512x512; CT scan slice 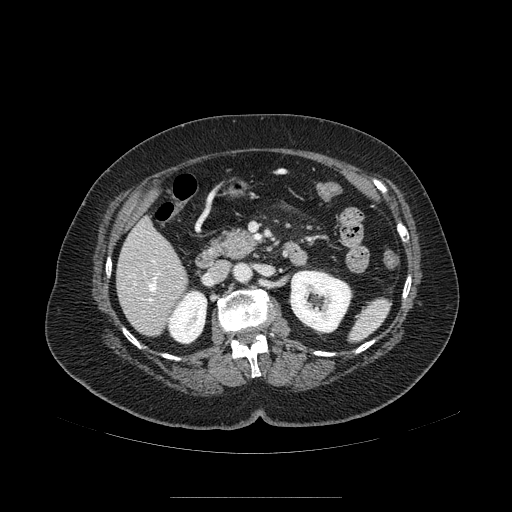 Pancreas at (left=220, top=226, right=259, bottom=261).